Image size 512x512; Computed tomography 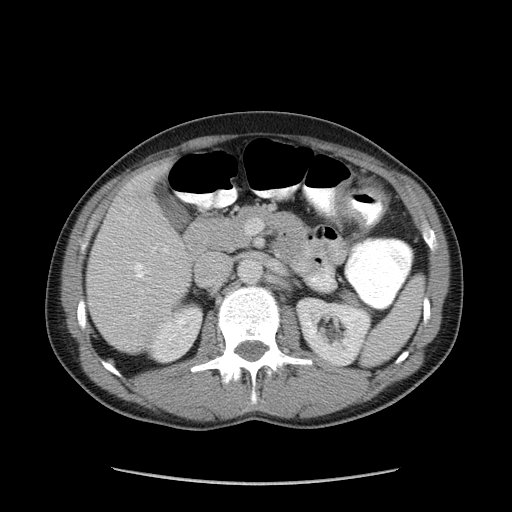 Colon tumor: box(335, 187, 381, 228).